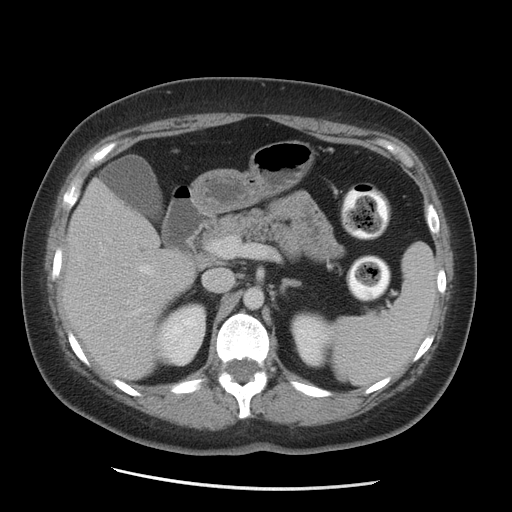 Computed tomography; Liver
liver:
  - region(62, 179, 194, 379)
kidney:
  - region(294, 317, 333, 364)
  - region(164, 308, 203, 358)